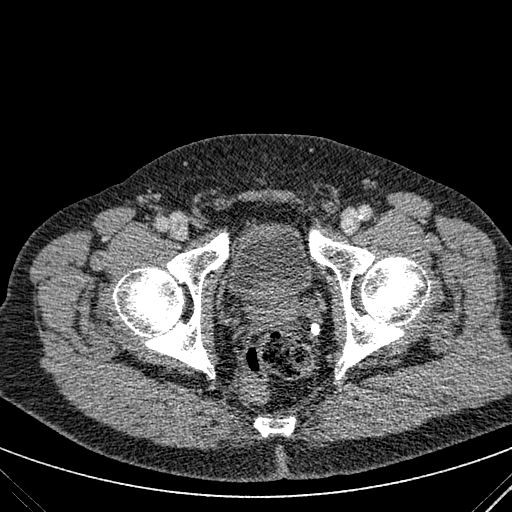

Computed tomography, Pelvis
The urinary bladder lies within box=[222, 217, 317, 307].